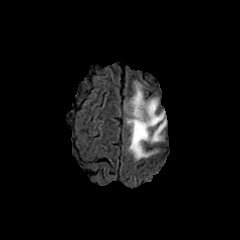
FLAIR MR.
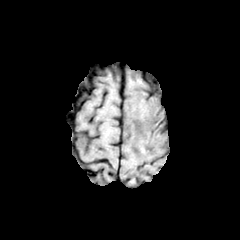
T1-weighted magnetic resonance.
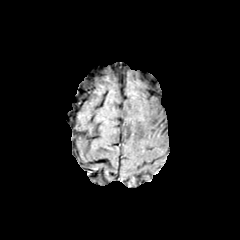
Post-contrast T1-weighted magnetic resonance.
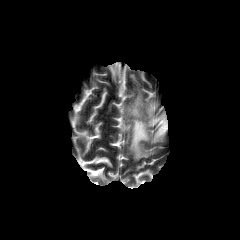
Same slice, T2-weighted MR.
Image size 240x240, Head
{"non-enhancing_tumor_core": ["132, 111, 143, 124"], "edema": ["124, 82, 167, 159"]}